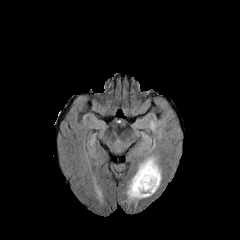
FLAIR MR image.
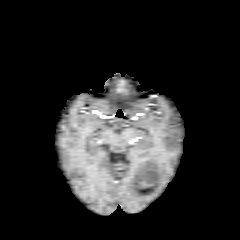
Same slice, T1-weighted MR image.
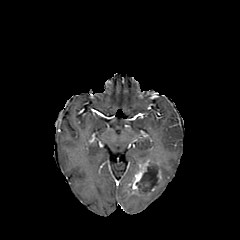
Post-contrast T1-weighted magnetic resonance of the same slice.
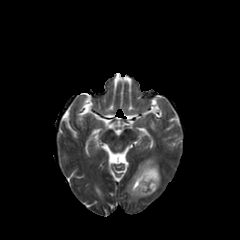
T2-weighted MRI of the same slice.
240x240 | Brain
{"edema": ["x1=141 y1=132 x2=151 y2=144", "x1=126 y1=155 x2=161 y2=201"], "enhancing_tumor": ["x1=132 y1=160 x2=149 y2=191"], "non-enhancing_tumor_core": ["x1=136 y1=167 x2=158 y2=193"]}